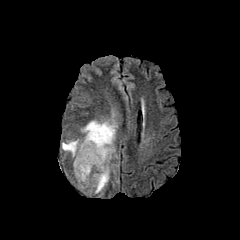
FLAIR MRI.
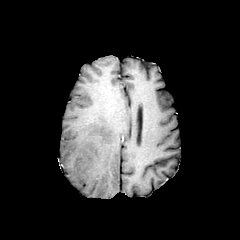
T1-weighted MRI.
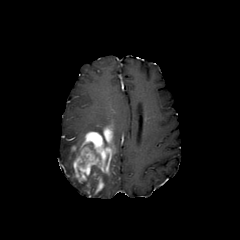
Post-contrast T1-weighted MRI.
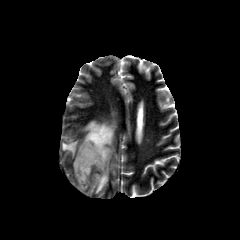
Same slice, T2-weighted MR image.
Brain; 240x240 px
{
  "non-enhancing_tumor_core": [
    "(left=76, top=165, right=107, bottom=183)",
    "(left=83, top=142, right=97, bottom=156)"
  ],
  "enhancing_tumor": [
    "(left=73, top=125, right=116, bottom=181)",
    "(left=95, top=177, right=103, bottom=193)"
  ],
  "edema": [
    "(left=99, top=175, right=109, bottom=191)",
    "(left=91, top=176, right=97, bottom=192)",
    "(left=81, top=118, right=117, bottom=142)",
    "(left=61, top=138, right=83, bottom=157)"
  ]
}